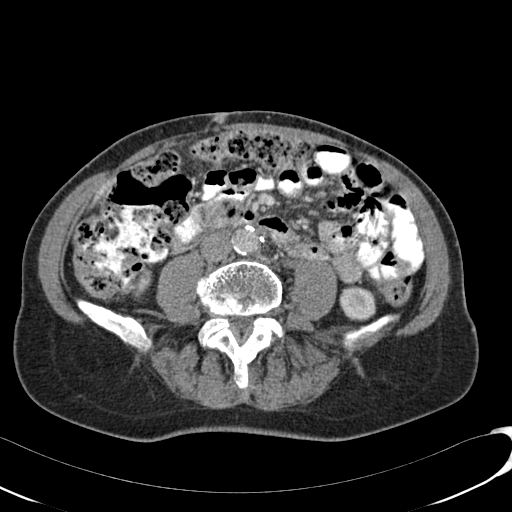
Computed tomography. Image size 512x512. 2 kidney regions are bounded by [x1=139, y1=278, x2=148, y2=289], [x1=340, y1=288, x2=374, y2=318]. The liver lies within [x1=92, y1=178, x2=116, y2=206].